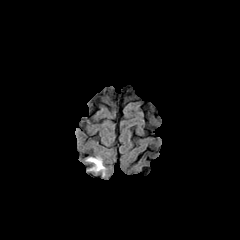
FLAIR MR.
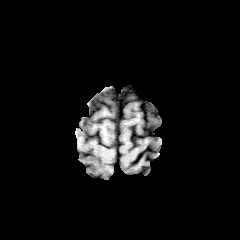
Same slice, T1-weighted magnetic resonance.
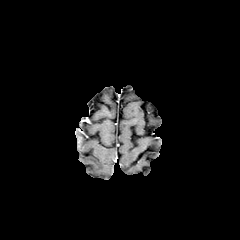
Post-contrast T1-weighted MR.
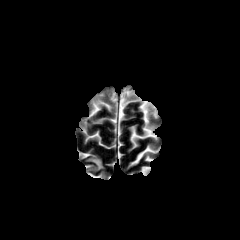
Same slice, T2-weighted magnetic resonance.
The edema is bounded by box(86, 155, 105, 176).